Slice 122 of 155
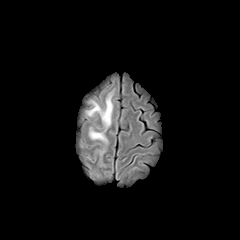
FLAIR MR image.
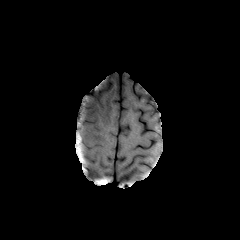
T1-weighted MRI.
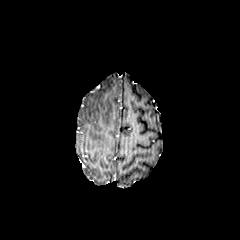
Post-contrast T1-weighted MR image.
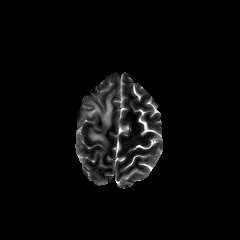
T2-weighted MR.
{
  "edema": [
    "[90,131,106,141]",
    "[86,95,113,126]"
  ]
}